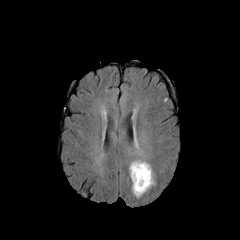
FLAIR MRI.
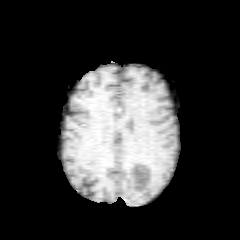
T1-weighted MRI.
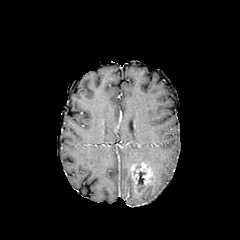
Post-contrast T1-weighted MR image.
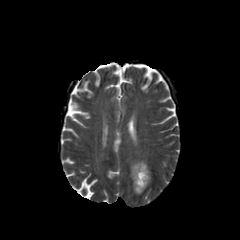
T2-weighted magnetic resonance.
Head.
The enhancing tumor is located at 135,163,149,185. The edema is bounded by 130,160,153,196. The non-enhancing tumor core lies within 138,172,144,185.